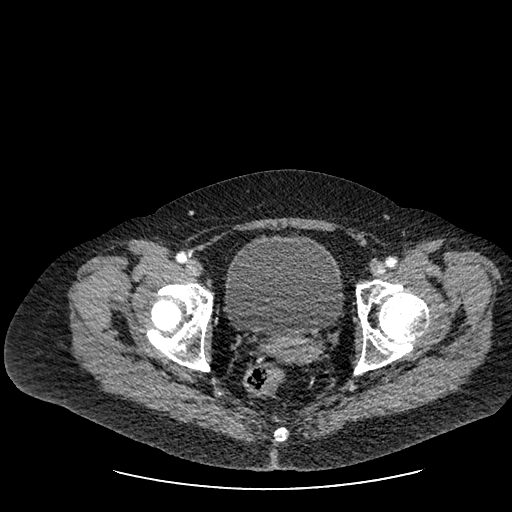

Lower abdomen | CT | 512x512 px

Urinary bladder: bounding box l=225, t=233, r=342, b=337.